Head. Slice 79 of 155. Image size 240x240.
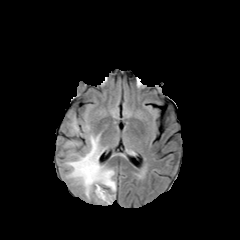
FLAIR magnetic resonance.
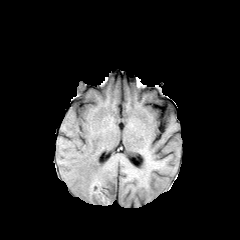
T1-weighted magnetic resonance of the same slice.
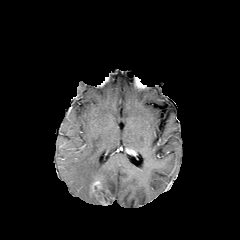
Post-contrast T1-weighted MR image.
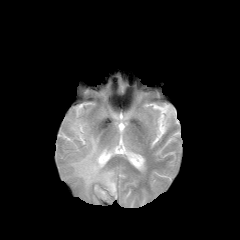
T2-weighted MR of the same slice.
2 edema regions appear at x1=67 y1=138 x2=79 y2=147, x1=66 y1=120 x2=116 y2=202.